FLAIR MR image.
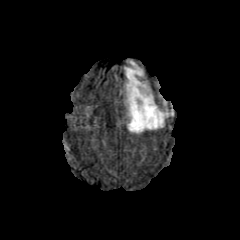
T1-weighted MRI.
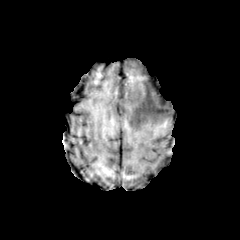
Post-contrast T1-weighted MR.
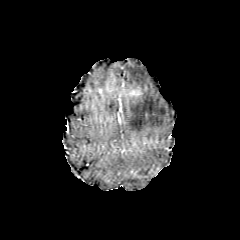
T2-weighted MRI.
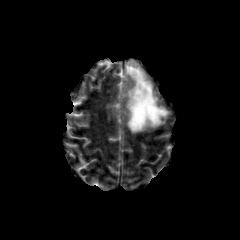
Image size 240x240
<segmentation>
  <edema>[124, 60, 170, 133]</edema>
</segmentation>